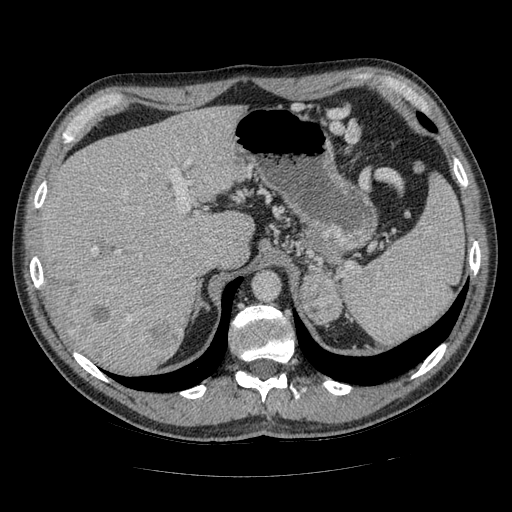 CT image | Abdomen

Pancreatic tumor: bounding box x1=302 y1=273 x2=342 y2=322.
Pancreas: bounding box x1=303 y1=268 x2=332 y2=282.